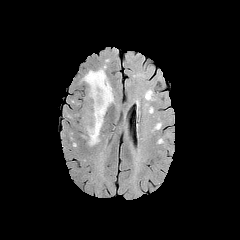
FLAIR magnetic resonance.
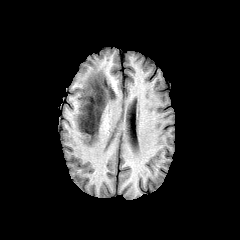
Same slice, T1-weighted MR.
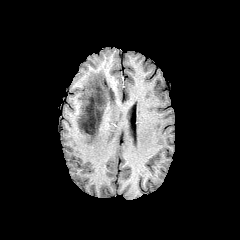
Post-contrast T1-weighted magnetic resonance.
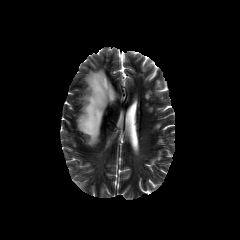
T2-weighted MRI of the same slice.
Head.
{
  "edema": [
    "l=84, t=71, r=106, b=95",
    "l=86, t=90, r=109, b=145"
  ],
  "non-enhancing_tumor_core": [
    "l=82, t=68, r=104, b=79",
    "l=79, t=73, r=113, b=137"
  ]
}